Medial temporal lobe | MRI slice | 38x52 px | Field of view 38x52 mm
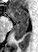 Anterior hippocampus: [7,9,28,22].
Posterior hippocampus: [14,23,28,40].